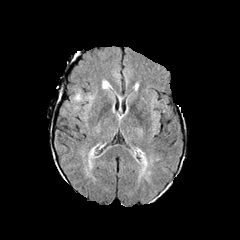
FLAIR MRI.
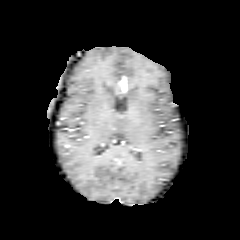
Same slice, T1-weighted MRI.
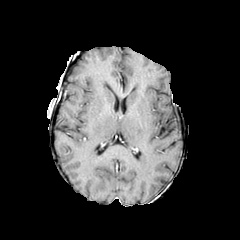
Same slice, post-contrast T1-weighted MR.
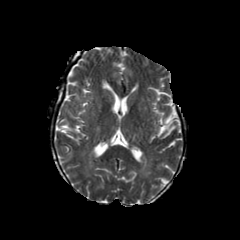
T2-weighted MR image.
240x240
edema: <bbox>89, 146, 96, 157</bbox>